Abdomen, CT 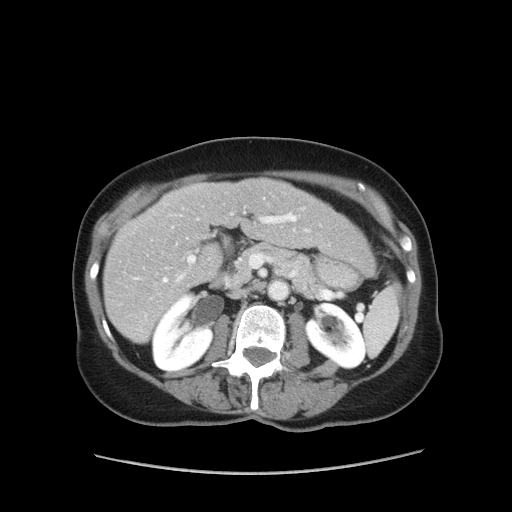 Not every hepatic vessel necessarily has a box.
Hepatic vessel = (left=259, top=212, right=296, bottom=223), (left=169, top=214, right=180, bottom=215), (left=171, top=226, right=173, bottom=228), (left=230, top=212, right=232, bottom=214), (left=176, top=272, right=185, bottom=282), (left=187, top=254, right=195, bottom=265), (left=163, top=278, right=167, bottom=280).